FLAIR MRI.
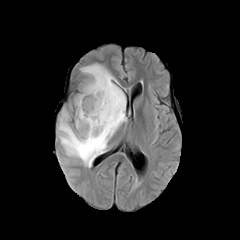
T1-weighted MR image.
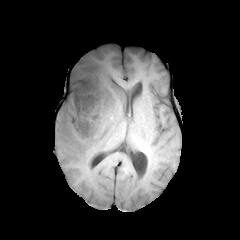
Post-contrast T1-weighted MR image.
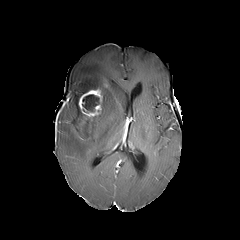
T2-weighted MR image.
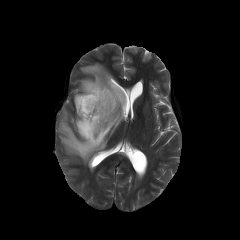
Head | Image size 240x240
Edema = {"x1": 56, "y1": 63, "x2": 127, "y2": 167}.
Enhancing tumor = {"x1": 78, "y1": 88, "x2": 102, "y2": 117}.
Non-enhancing tumor core = {"x1": 82, "y1": 94, "x2": 99, "y2": 111}, {"x1": 76, "y1": 82, "x2": 107, "y2": 136}.